Image size 240x240.
FLAIR magnetic resonance.
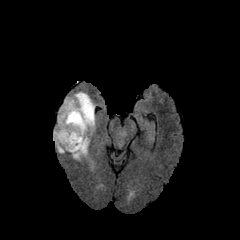
T1-weighted magnetic resonance.
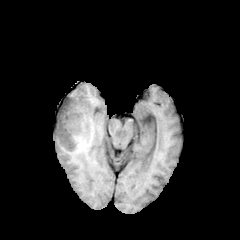
Post-contrast T1-weighted magnetic resonance.
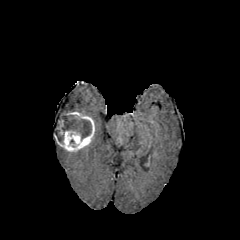
T2-weighted MR.
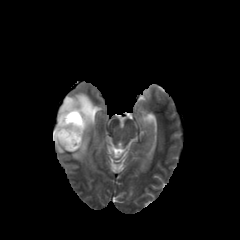
edema: x1=53, y1=137, x2=95, y2=170; x1=57, y1=91, x2=98, y2=132 | non-enhancing tumor core: x1=53, y1=130, x2=64, y2=142; x1=57, y1=102, x2=91, y2=140 | enhancing tumor: x1=53, y1=112, x2=94, y2=151